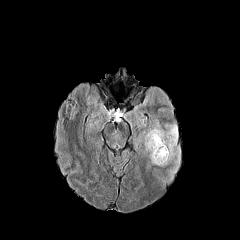
FLAIR MRI.
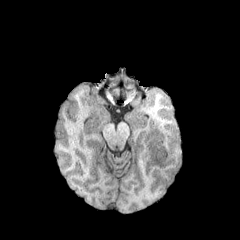
T1-weighted MRI of the same slice.
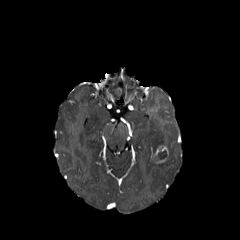
Same slice, post-contrast T1-weighted MRI.
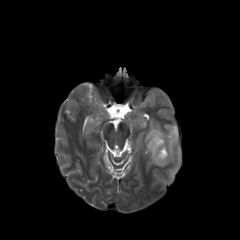
Same slice, T2-weighted MRI.
Edema at rect(143, 119, 180, 167).
Non-enhancing tumor core at rect(158, 150, 168, 160).
Enhancing tumor at rect(151, 145, 169, 164).